CT image; Abdomen 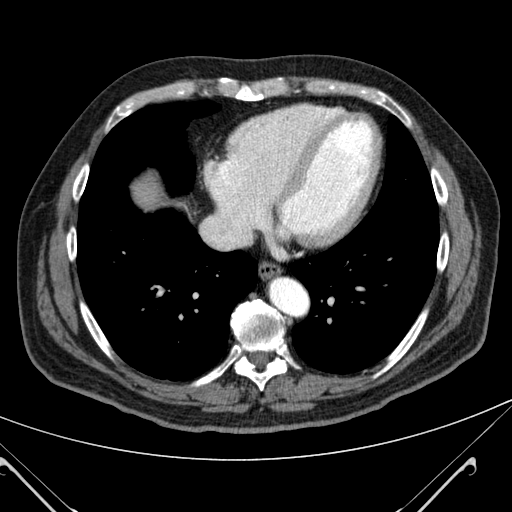

liver:
  - x1=136, y1=176, x2=157, y2=206